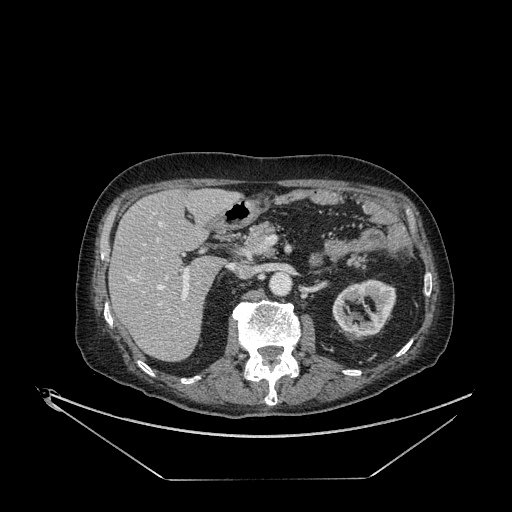 CT
Annotated regions:
• kidney: region(333, 280, 395, 336)
• liver: region(109, 189, 238, 361)